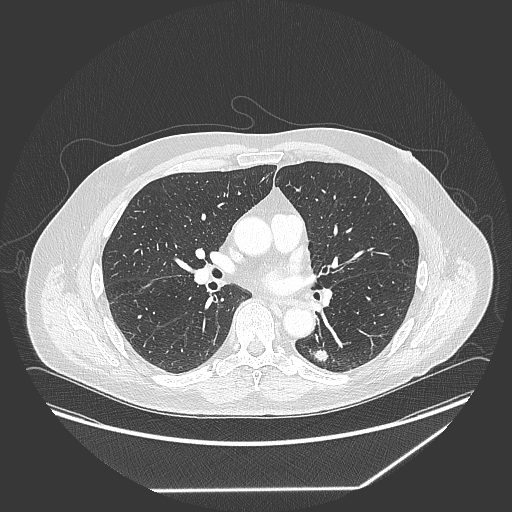 Thorax | Computed tomography
Findings:
* lung tumor: bbox(310, 346, 329, 362)